FLAIR MR image.
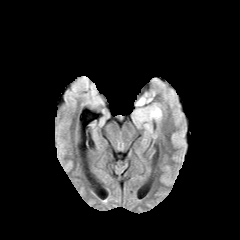
T1-weighted MR image.
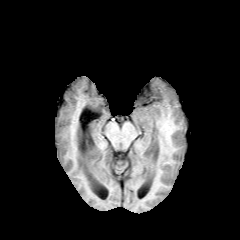
Post-contrast T1-weighted MR image.
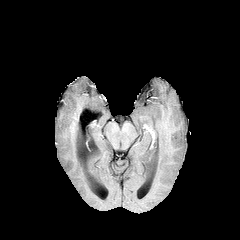
T2-weighted magnetic resonance.
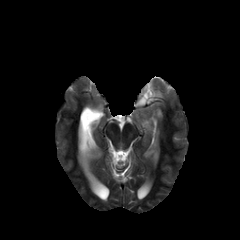
Brain, 240x240
Non-enhancing tumor core: bounding box [139, 87, 154, 104].
Edema: bounding box [134, 98, 163, 122].